T2-weighted MR image.
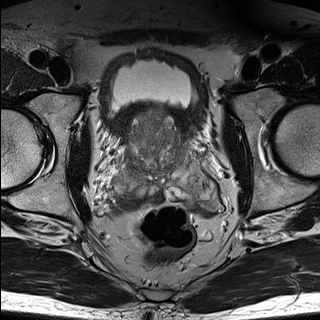
ADC MRI.
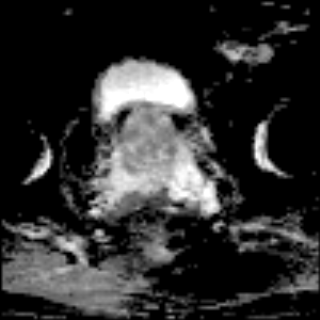
Image size 320x320
The prostate transition zone appears at box(125, 111, 187, 189).